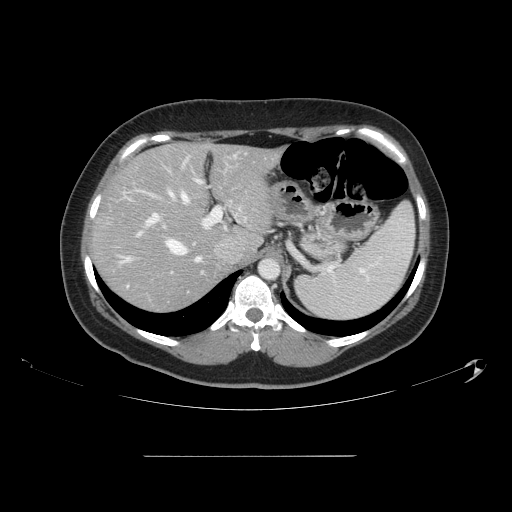
Abdomen; CT scan slice
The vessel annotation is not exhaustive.
Hepatic vessel at region(147, 213, 158, 224); region(196, 179, 200, 182); region(121, 258, 129, 262); region(167, 240, 185, 254); region(182, 192, 187, 201); region(137, 232, 140, 235); region(204, 208, 221, 228); region(185, 159, 187, 161); region(168, 191, 172, 195); region(196, 257, 199, 261).